Slice 601 of 689, Thorax, CT
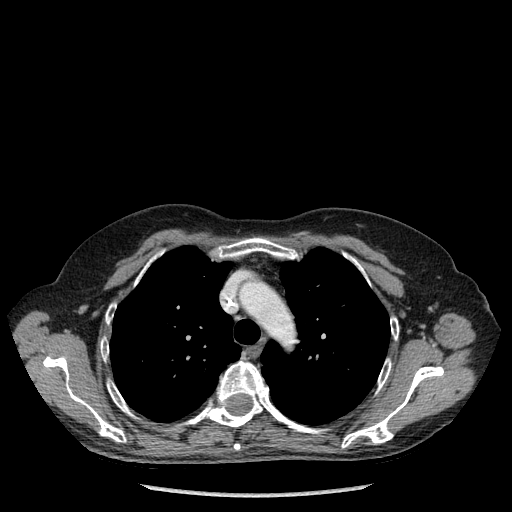

11 bone regions are bounded by [107,379,134,416], [348,256,369,284], [376,358,391,393], [105,303,115,324], [43,355,126,442], [181,361,327,433], [134,263,148,285], [390,317,398,339], [341,366,443,448], [212,238,297,259], [100,337,108,361]. 2 lung regions are located at [110,246,260,422], [261,247,390,424].